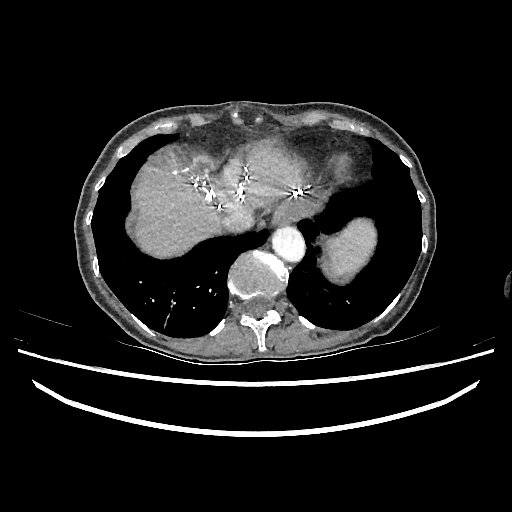

Image size 512x512; CT slice
Liver = [220, 159, 240, 209], [136, 159, 221, 256], [246, 144, 303, 207].